Magnetic resonance; Hippocampus 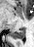 posterior hippocampus: <box>11,28,25,38</box>